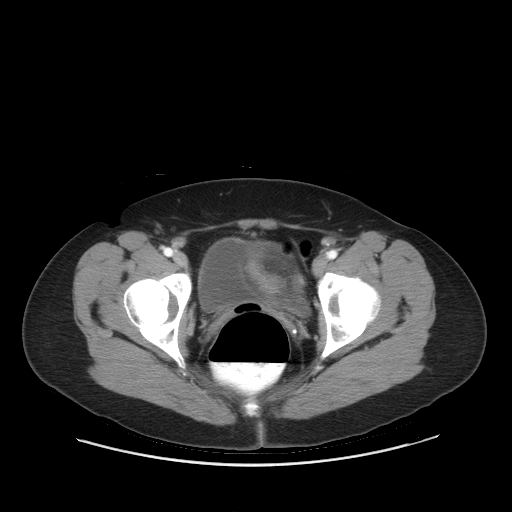
Computed tomography

colon tumor: <box>244,260,284,293</box>